Head, Image width 240 mm
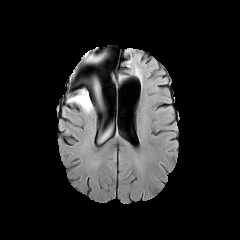
FLAIR magnetic resonance.
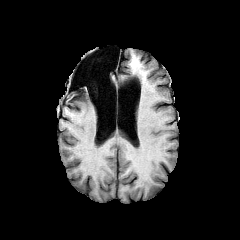
T1-weighted MR image of the same slice.
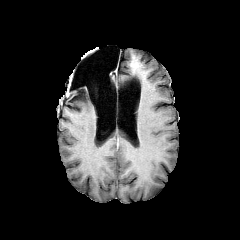
Post-contrast T1-weighted MRI.
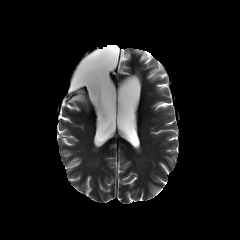
T2-weighted MR of the same slice.
<segmentation>
  <non-enhancing_tumor_core><bbox>84, 54, 94, 61</bbox></non-enhancing_tumor_core>
  <edema><bbox>68, 90, 93, 113</bbox>, <bbox>89, 55, 103, 61</bbox></edema>
</segmentation>